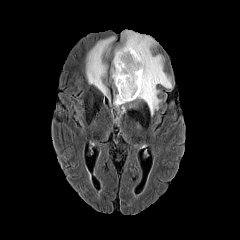
FLAIR MR image.
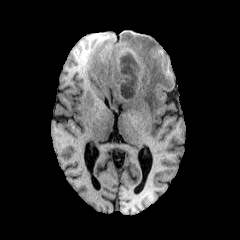
Same slice, T1-weighted MRI.
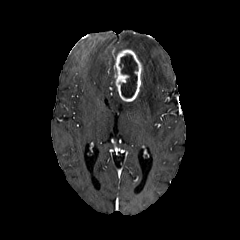
Same slice, post-contrast T1-weighted MR.
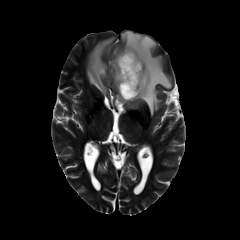
T2-weighted magnetic resonance.
Head | Image size 240x240
The non-enhancing tumor core appears at left=120, top=54, right=137, bottom=98. 3 edema regions appear at left=111, top=29, right=171, bottom=116; left=86, top=37, right=114, bottom=102; left=114, top=93, right=125, bottom=104. The enhancing tumor is located at left=113, top=48, right=143, bottom=101.